Slice 47 of 536, CT, Image size 512x512
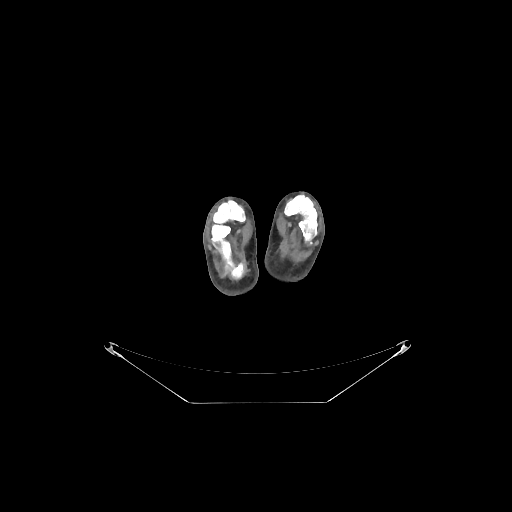 Bone at region(211, 200, 245, 278); region(284, 195, 317, 241).